Image width 700 mm; CT scan slice; Head
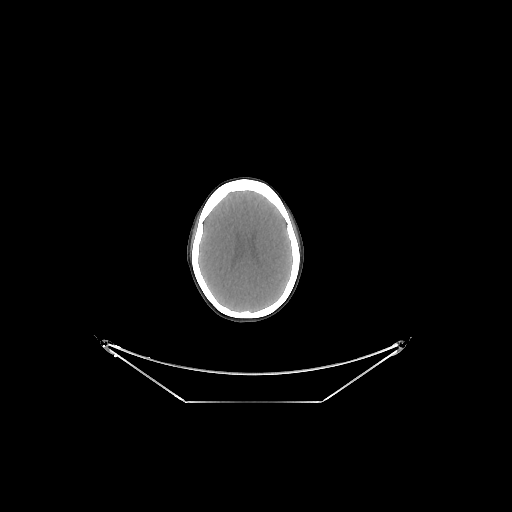

Brain: bounding box {"x1": 198, "y1": 190, "x2": 292, "y2": 312}.